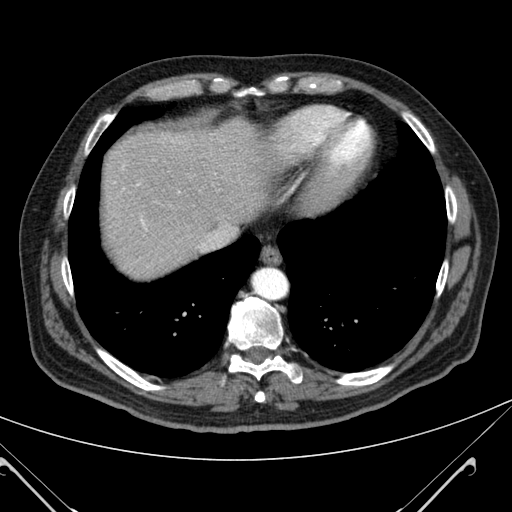
Image size 512x512, CT slice

Segmented structures:
- liver: 289, 207, 296, 215; 100, 119, 281, 283